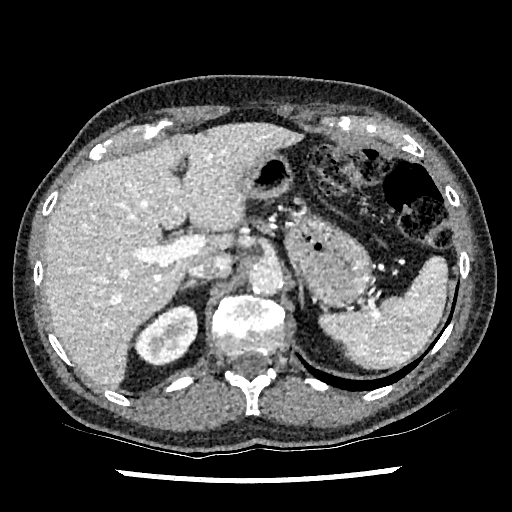
CT image; Liver; 512x512

Kidney at x1=137, y1=307, x2=196, y2=363.
Liver at x1=44, y1=122, x2=303, y2=388; x1=209, y1=233, x2=233, y2=249.